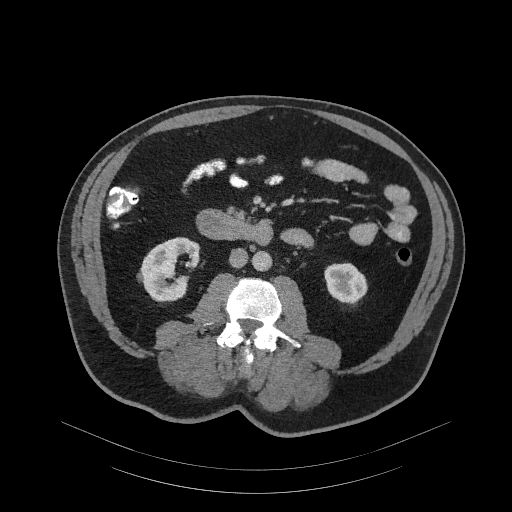

CT image, 512x512 px
Pancreas: bounding box bbox(230, 208, 255, 222).